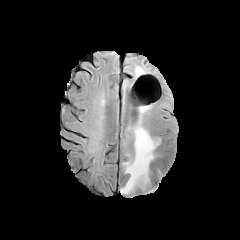
FLAIR MR image.
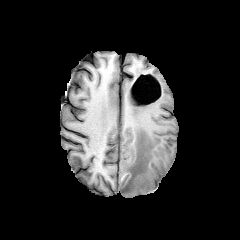
Same slice, T1-weighted MR.
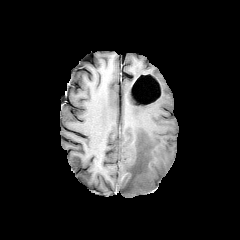
Post-contrast T1-weighted MR image of the same slice.
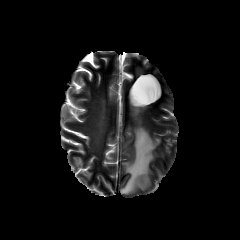
T2-weighted MR.
{"edema": ["l=120, t=118, r=159, b=194"], "non-enhancing_tumor_core": ["l=134, t=163, r=143, b=170"]}